Field of view 439 mm wide, 0.80 mm slice spacing | CT slice

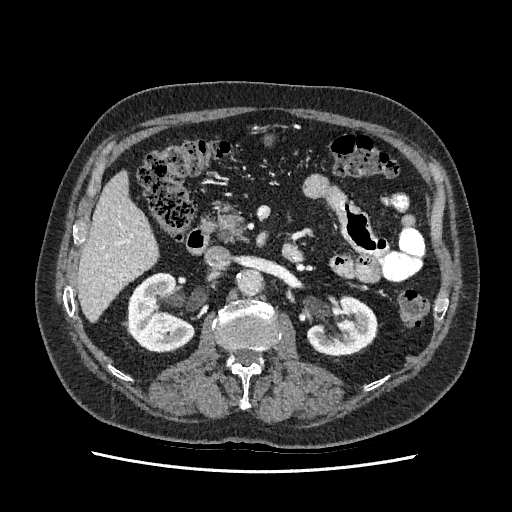

{"kidney": ["box=[308, 298, 376, 354]", "box=[129, 273, 193, 351]"], "liver": ["box=[78, 172, 157, 321]"]}